Slice 136 of 193; Liver; Computed tomography; 512x512 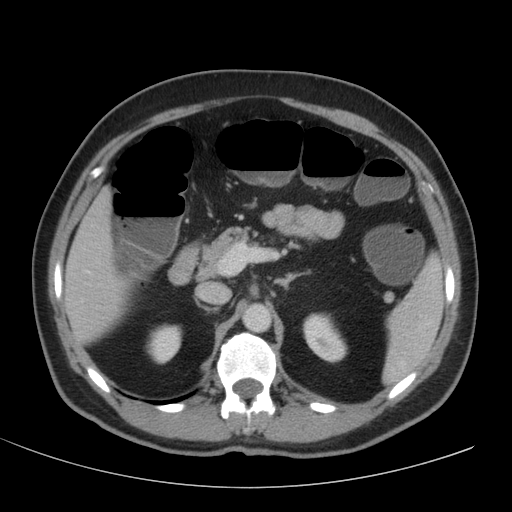 Liver: box(65, 193, 124, 341).
Kidney: box(148, 326, 180, 362); box(303, 314, 346, 361).